CT scan slice; Liver
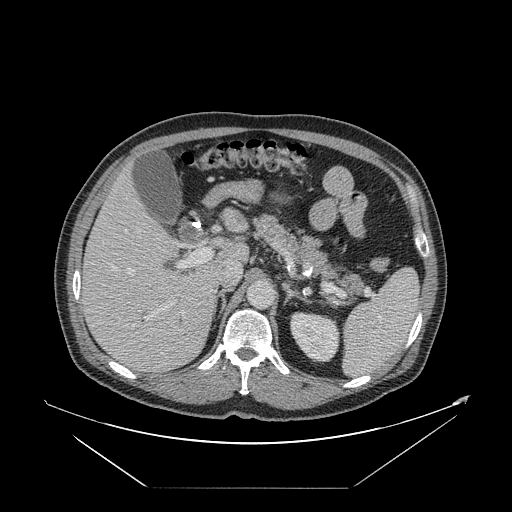

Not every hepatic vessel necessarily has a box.
10 hepatic vessel regions appear at region(178, 248, 211, 267); region(209, 287, 215, 292); region(128, 269, 133, 274); region(137, 230, 139, 232); region(126, 325, 127, 326); region(125, 230, 126, 232); region(144, 301, 175, 320); region(224, 260, 240, 279); region(175, 243, 182, 247); region(110, 264, 116, 270).